FLAIR MRI.
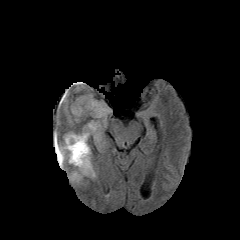
T1-weighted MRI.
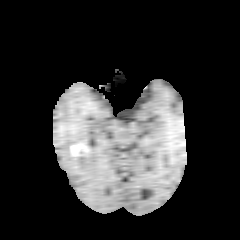
Post-contrast T1-weighted MR image.
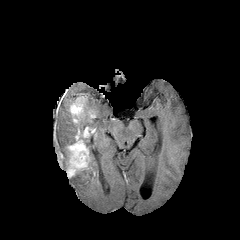
T2-weighted MR.
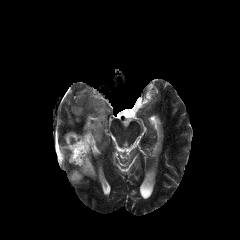
Enhancing tumor: x1=56, y1=152, x2=63, y2=165; x1=67, y1=134, x2=88, y2=177; x1=82, y1=126, x2=97, y2=138.
Non-enhancing tumor core: x1=55, y1=144, x2=70, y2=168; x1=79, y1=136, x2=91, y2=146.
Edema: x1=89, y1=101, x2=107, y2=118; x1=58, y1=132, x2=76, y2=149; x1=70, y1=120, x2=101, y2=181; x1=60, y1=162, x2=71, y2=175.